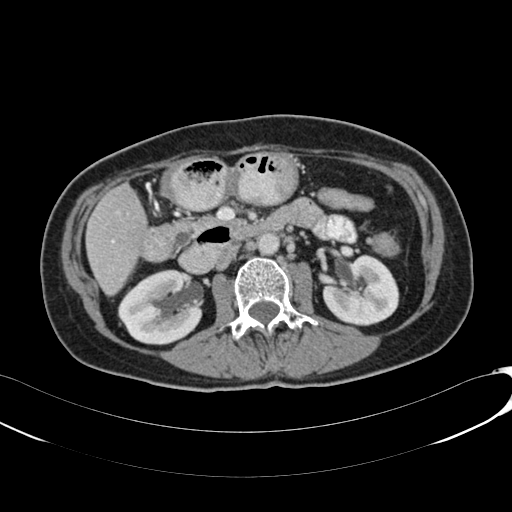

CT slice. 512x512 px. Liver. 2 kidney regions are bounded by 119,271,200,343; 324,256,397,324. The liver lies within 86,183,146,295.